Abdomen | CT slice 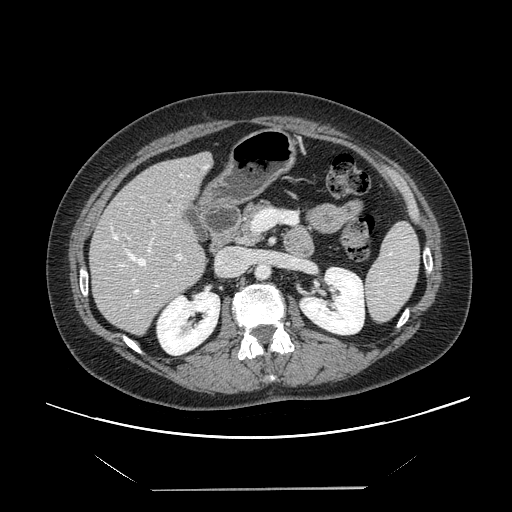
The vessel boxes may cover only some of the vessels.
Annotated regions:
• hepatic vessel: bbox=[216, 248, 244, 275]; bbox=[152, 221, 155, 224]; bbox=[147, 234, 154, 253]; bbox=[168, 205, 170, 206]; bbox=[132, 288, 140, 295]; bbox=[175, 252, 185, 261]; bbox=[131, 278, 135, 282]; bbox=[110, 224, 119, 240]; bbox=[124, 234, 130, 239]; bbox=[117, 244, 147, 267]; bbox=[154, 283, 159, 287]